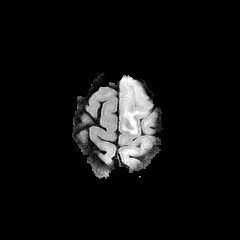
FLAIR magnetic resonance.
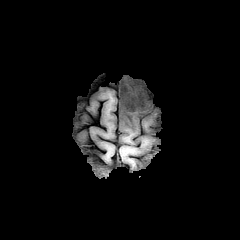
T1-weighted MR.
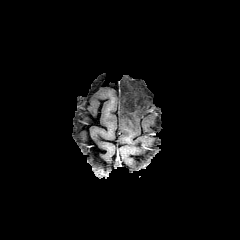
Post-contrast T1-weighted MRI.
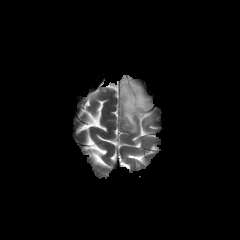
T2-weighted MR.
Brain
Findings:
* edema: [x1=120, y1=76, x2=151, y2=145]
* non-enhancing tumor core: [x1=121, y1=142, x2=136, y2=161], [x1=127, y1=107, x2=137, y2=125]